FLAIR MRI.
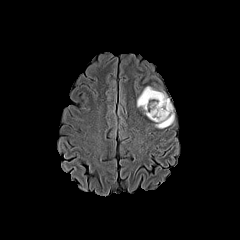
T1-weighted MR image.
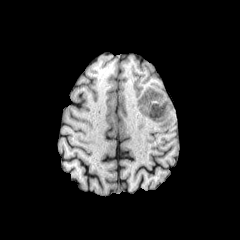
Post-contrast T1-weighted magnetic resonance.
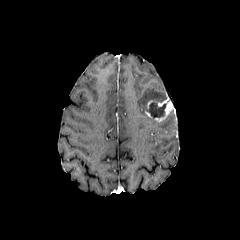
T2-weighted magnetic resonance.
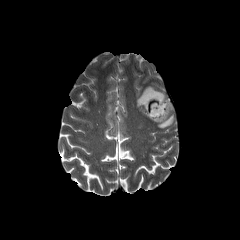
Head
edema: region(137, 86, 167, 109); region(157, 115, 174, 127) | non-enhancing tumor core: region(146, 103, 165, 117) | enhancing tumor: region(146, 98, 172, 121)